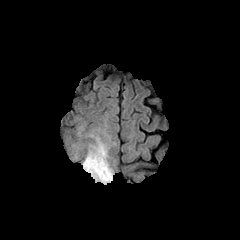
FLAIR MR image.
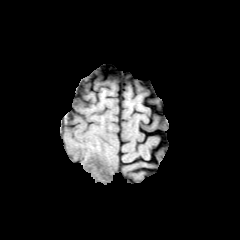
T1-weighted MR of the same slice.
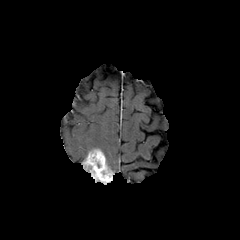
Same slice, post-contrast T1-weighted MRI.
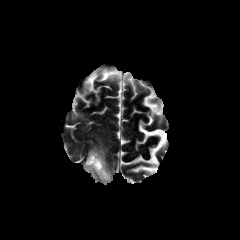
Same slice, T2-weighted magnetic resonance.
edema:
  - <bbox>71, 142, 82, 160</bbox>
  - <bbox>82, 124, 116, 172</bbox>
  - <bbox>77, 124, 84, 136</bbox>
enhancing_tumor:
  - <bbox>83, 148, 113, 183</bbox>